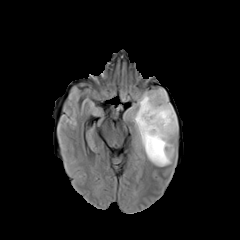
FLAIR MR.
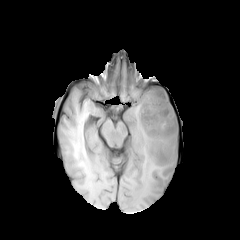
T1-weighted MR image.
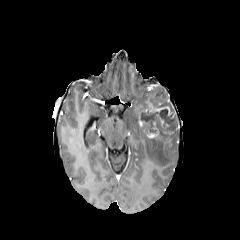
Post-contrast T1-weighted MR.
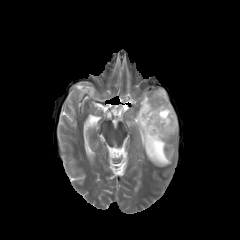
Same slice, T2-weighted MR image.
edema:
  - 129:91:178:166
enhancing_tumor:
  - 149:104:171:114
non-enhancing_tumor_core:
  - 138:86:177:139